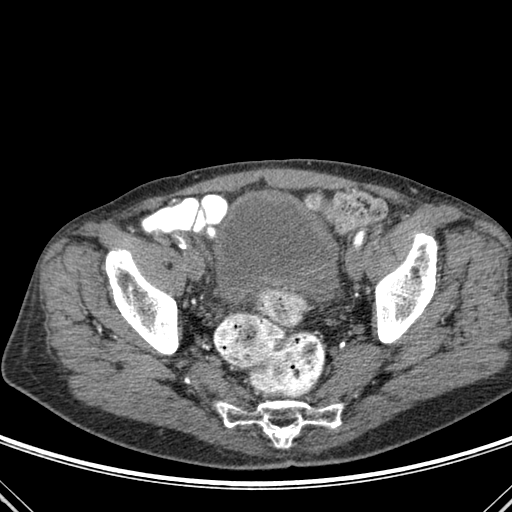 CT image

Urinary bladder: bounding box box=[206, 195, 345, 303].
Bone: bounding box box=[375, 233, 437, 343]; box=[105, 249, 178, 354]; box=[216, 400, 342, 447].